Computed tomography, Slice 45 of 94, 512x512 px 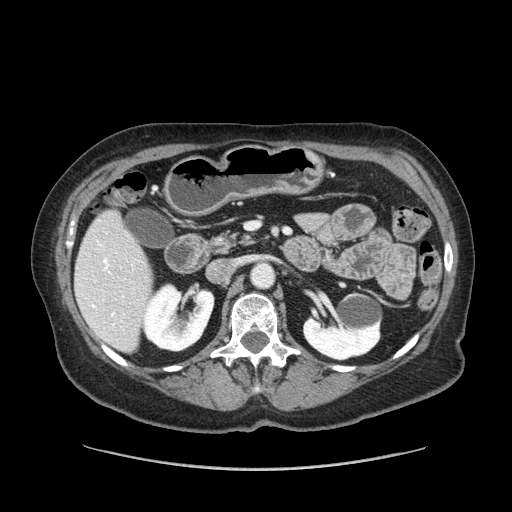

{
  "pancreas": [
    "[x1=214, y1=233, x2=253, y2=253]"
  ]
}